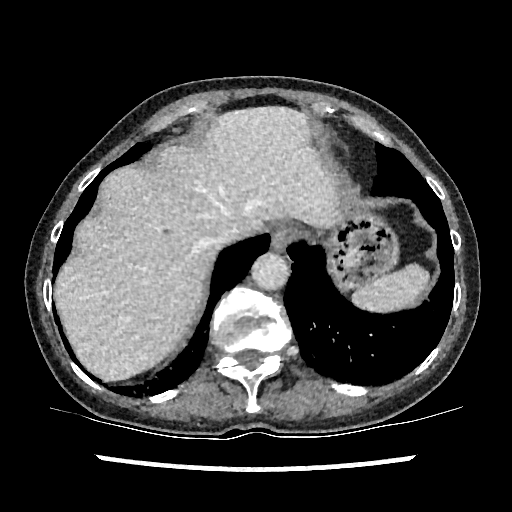
CT slice

The liver lies within 55, 107, 336, 379.